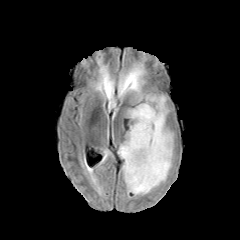
FLAIR MR image.
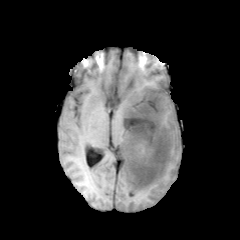
T1-weighted magnetic resonance.
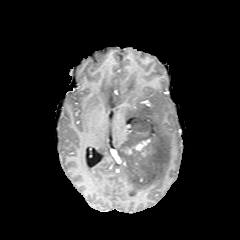
Same slice, post-contrast T1-weighted magnetic resonance.
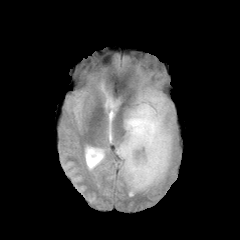
T2-weighted MR.
240x240 px
Enhancing tumor = rect(133, 139, 150, 150).
Edema = rect(99, 83, 117, 105); rect(118, 132, 142, 162); rect(134, 148, 150, 163); rect(124, 65, 174, 195); rect(121, 165, 131, 195).
Non-enhancing tumor core = rect(124, 98, 169, 193).